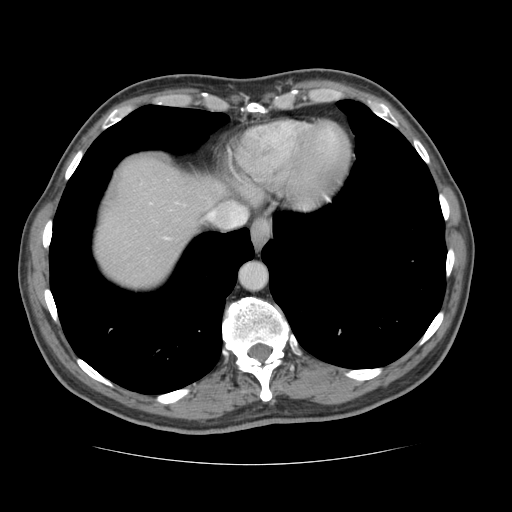 CT
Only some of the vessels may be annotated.
The hepatic vessel is located at box(165, 238, 168, 238).